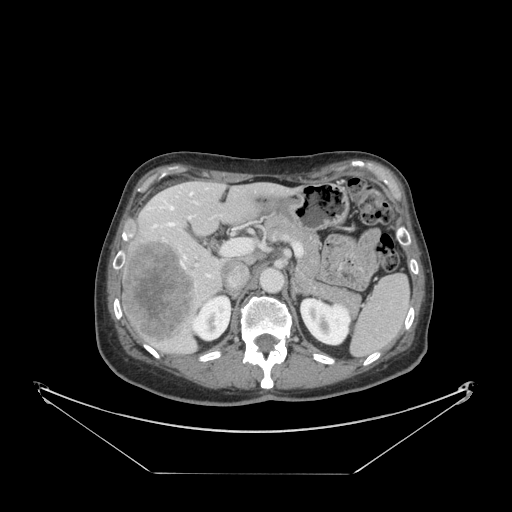
Abdomen. CT.
The spleen lies within [351, 276, 409, 355].